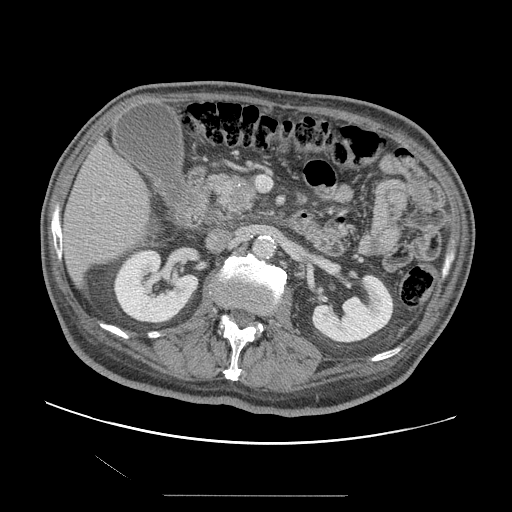

Computed tomography
<segmentation>
  <pancreatic_tumor>(231,181,253,205)</pancreatic_tumor>
  <pancreas>(215,174,258,219)</pancreas>
</segmentation>